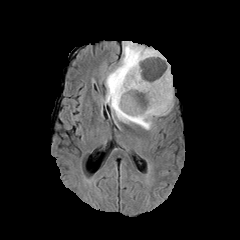
FLAIR MR image.
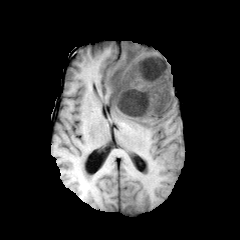
T1-weighted MR image of the same slice.
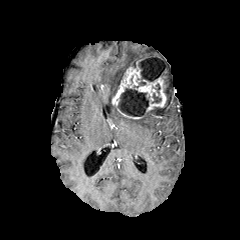
Post-contrast T1-weighted magnetic resonance of the same slice.
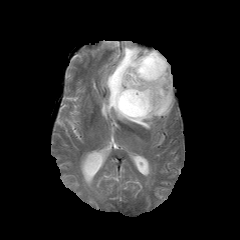
T2-weighted MR image.
Brain
{
  "enhancing_tumor": [
    "(x1=111, y1=57, x2=167, y2=119)"
  ],
  "non-enhancing_tumor_core": [
    "(x1=139, y1=56, x2=166, y2=85)",
    "(x1=152, y1=94, x2=161, y2=102)",
    "(x1=117, y1=88, x2=149, y2=116)"
  ],
  "edema": [
    "(x1=104, y1=41, x2=173, y2=129)"
  ]
}